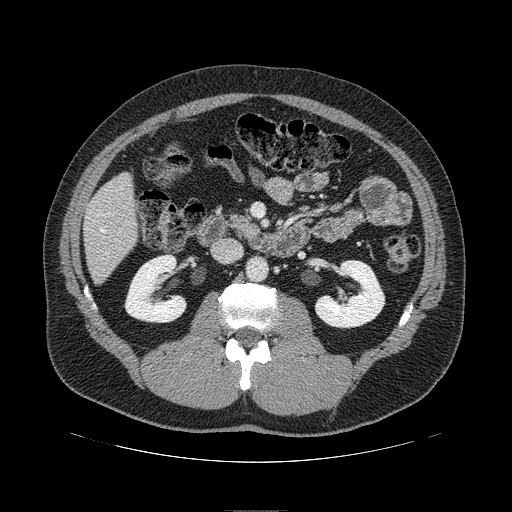
CT image. 512x512.

The pancreas appears at 233, 215, 254, 237.